FLAIR MR image.
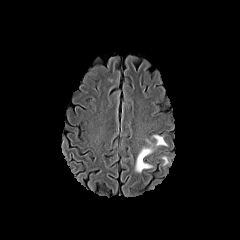
T1-weighted MRI.
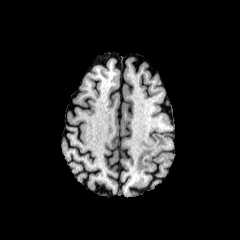
Post-contrast T1-weighted MR image.
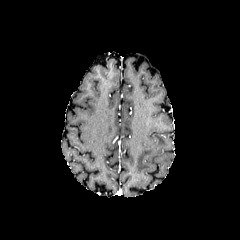
T2-weighted magnetic resonance.
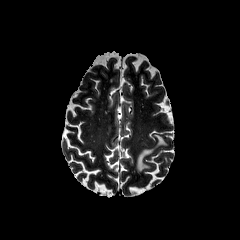
Head | 240x240 px
Edema = (135,135,166,172).